Slice 366 of 540, Computed tomography
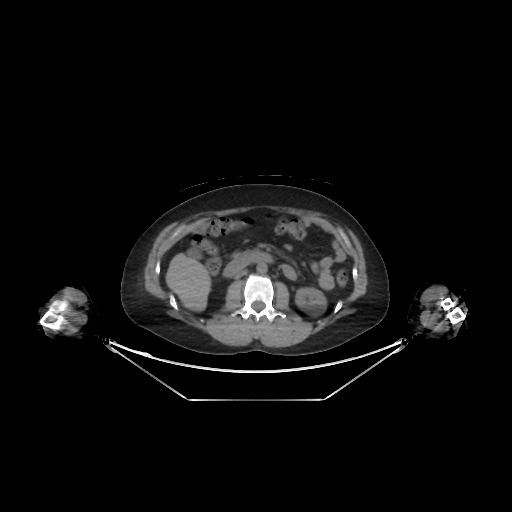

liver:
  - x1=166 y1=246 x2=212 y2=311
kidney:
  - x1=295 y1=287 x2=326 y2=319